240x240 px
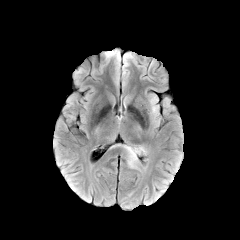
FLAIR MR image.
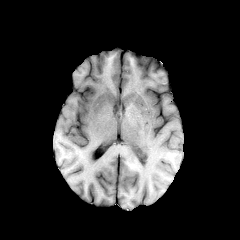
T1-weighted magnetic resonance.
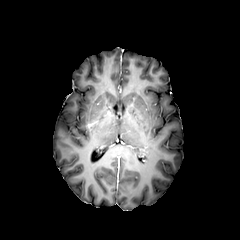
Post-contrast T1-weighted MRI.
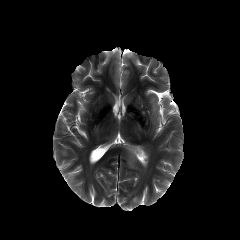
T2-weighted MR.
2 edema regions are bounded by 150 95 160 123, 127 160 138 168. The non-enhancing tumor core appears at 124 146 147 162. The enhancing tumor is located at 128 146 143 158.